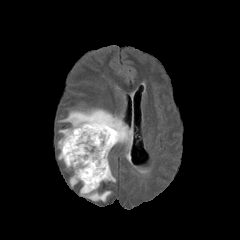
FLAIR magnetic resonance.
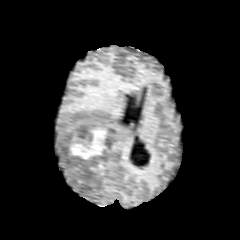
T1-weighted MR.
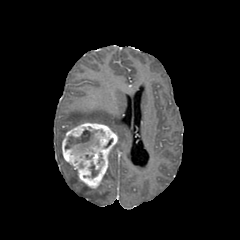
Same slice, post-contrast T1-weighted MR image.
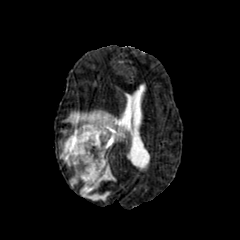
T2-weighted MR.
Head
<segmentation>
  <enhancing_tumor>bbox=[61, 121, 119, 190]</enhancing_tumor>
  <edema>bbox=[80, 185, 110, 201]; bbox=[69, 175, 78, 186]; bbox=[60, 109, 132, 143]; bbox=[104, 167, 115, 181]</edema>
  <non-enhancing_tumor_core>bbox=[66, 130, 92, 148]</non-enhancing_tumor_core>
</segmentation>